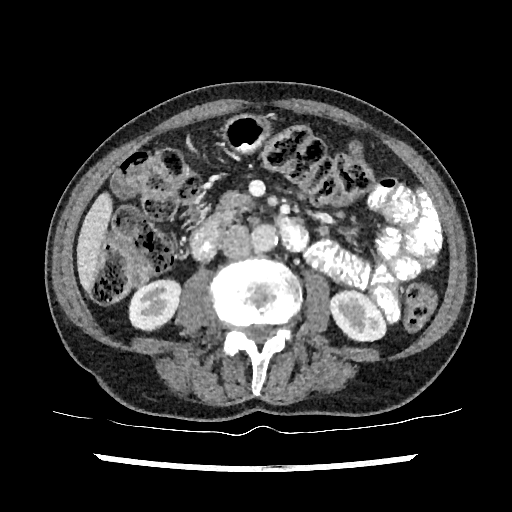

CT slice
The liver is bounded by bbox=[78, 194, 110, 288]. 2 kidney regions appear at bbox=[130, 281, 179, 328]; bbox=[331, 292, 385, 340].